Slice 40/155
FLAIR magnetic resonance.
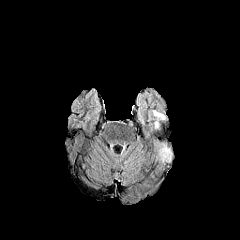
T1-weighted MR image.
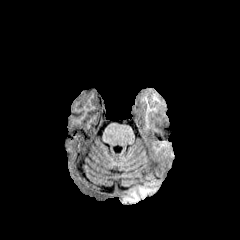
Post-contrast T1-weighted MR image.
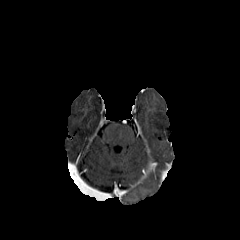
T2-weighted MR image.
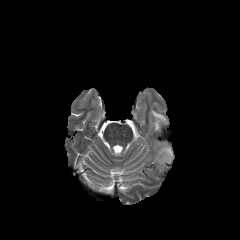
<segmentation>
  <edema>x1=152, y1=142, x2=173, y2=170; x1=153, y1=111, x2=165, y2=130</edema>
</segmentation>